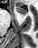
38x48; Magnetic resonance

The anterior hippocampus lies within box(14, 6, 27, 14).